Image size 240x240 | Brain | Slice 110 of 155 | Field of view 240x240 mm
FLAIR MRI.
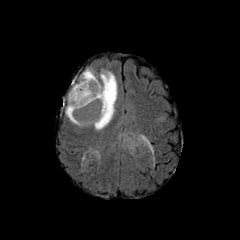
T1-weighted MR.
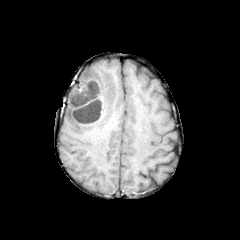
Post-contrast T1-weighted MR image.
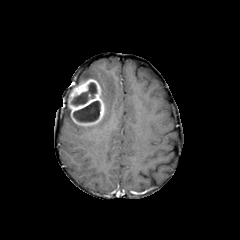
T2-weighted MR.
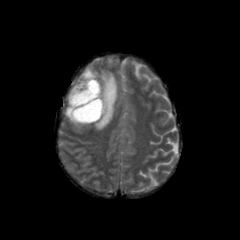
{
  "edema": [
    "[x1=72, y1=69, x2=117, y2=130]",
    "[x1=65, y1=104, x2=76, y2=124]"
  ],
  "enhancing_tumor": [
    "[x1=69, y1=79, x2=104, y2=124]"
  ],
  "non-enhancing_tumor_core": [
    "[x1=71, y1=82, x2=97, y2=105]",
    "[x1=73, y1=100, x2=100, y2=122]"
  ]
}